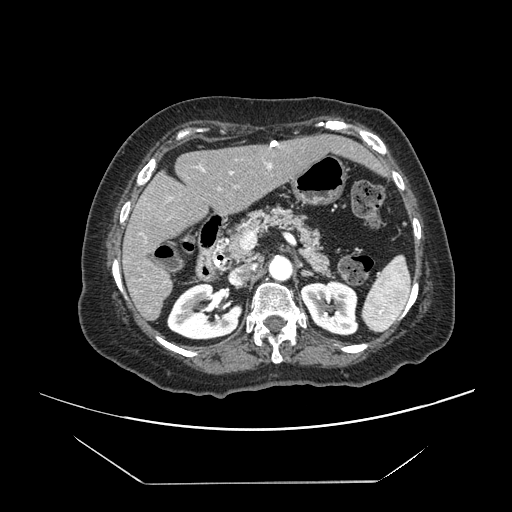
CT scan slice

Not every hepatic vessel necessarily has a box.
hepatic vessel: (230, 172, 232, 173), (240, 231, 255, 249)